CT slice, Field of view 360 mm wide, 1.25 mm slice spacing, Liver
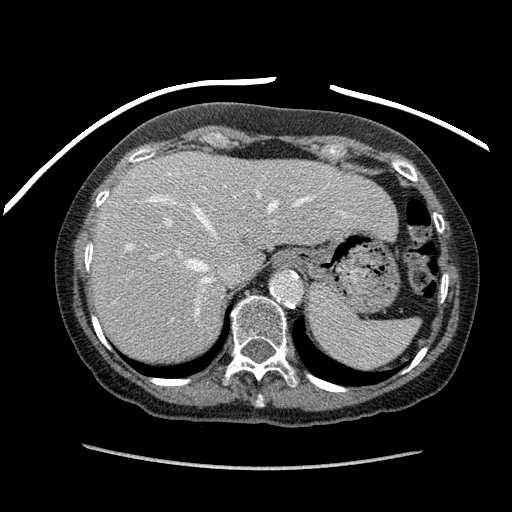
liver: [92, 152, 396, 362]